Abdomen | CT image | 512x512 px

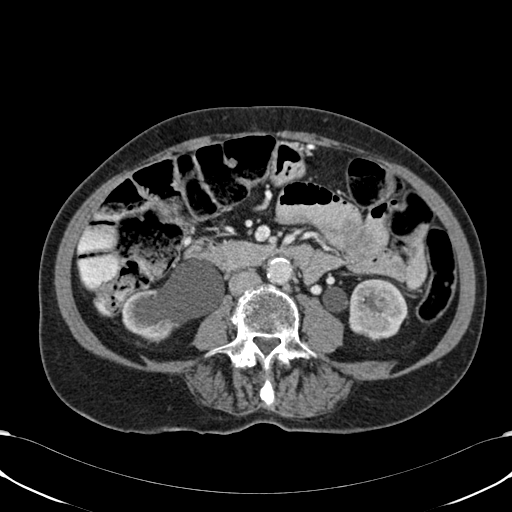
kidney: 349,280,406,338; 122,291,225,339